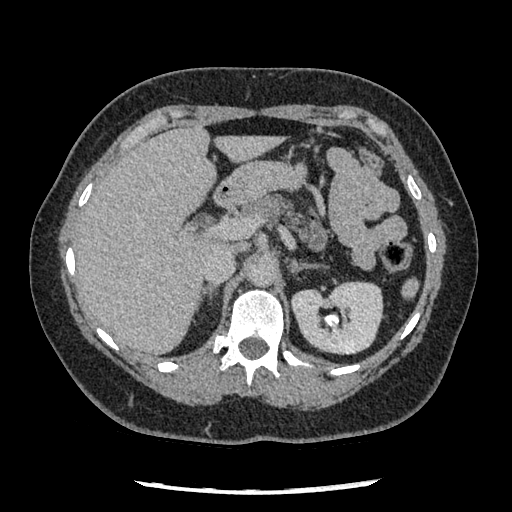

CT slice. Annotated regions:
• pancreas: [x1=245, y1=195, x2=306, y2=237]